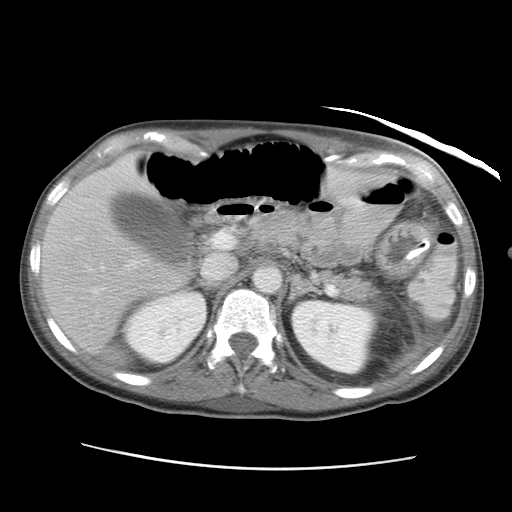
CT slice.

liver: 323, 183, 369, 213; 41, 163, 188, 353; 375, 177, 395, 184 | kidney: 292, 300, 374, 373; 126, 292, 205, 362